512x512 px, CT, Field of view 320x320 mm
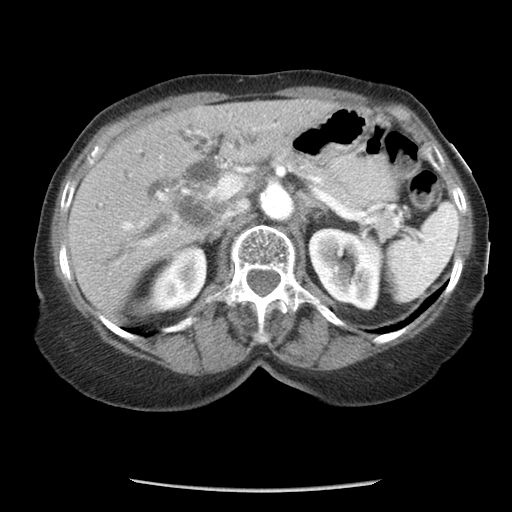 Pancreas: bounding box 270 149 395 234.